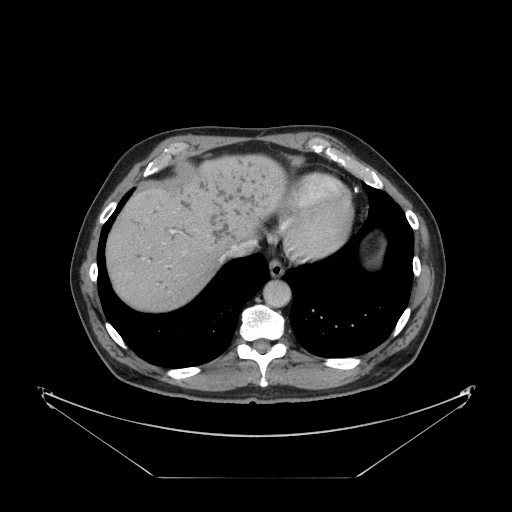
CT scan slice, Image size 512x512

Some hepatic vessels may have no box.
Hepatic vessel = x1=220 y1=240 x2=255 y2=260, x1=170 y1=231 x2=173 y2=233.